FLAIR magnetic resonance.
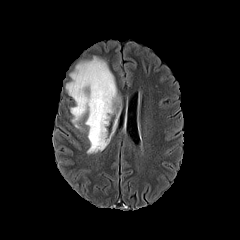
T1-weighted MR.
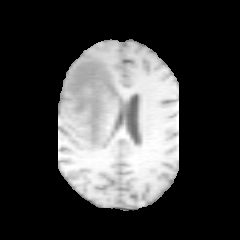
Post-contrast T1-weighted MRI.
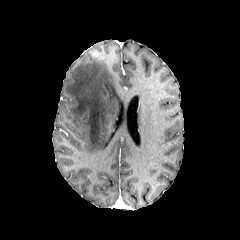
T2-weighted MR.
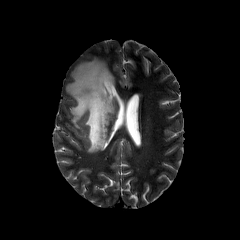
- edema: l=66, t=57, r=118, b=154